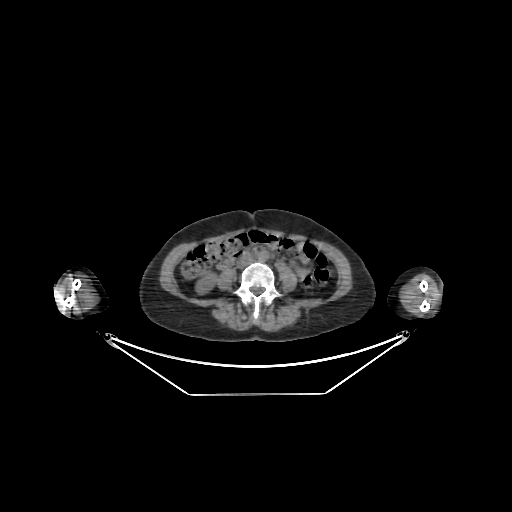 Abdomen, CT image
Kidney: bbox(196, 270, 219, 294).